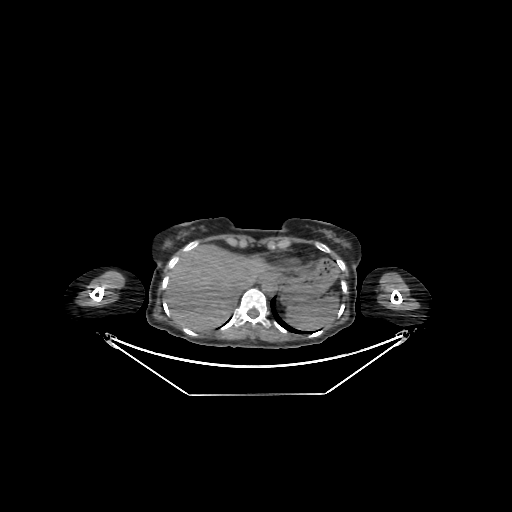 CT

liver: 165,245,269,331